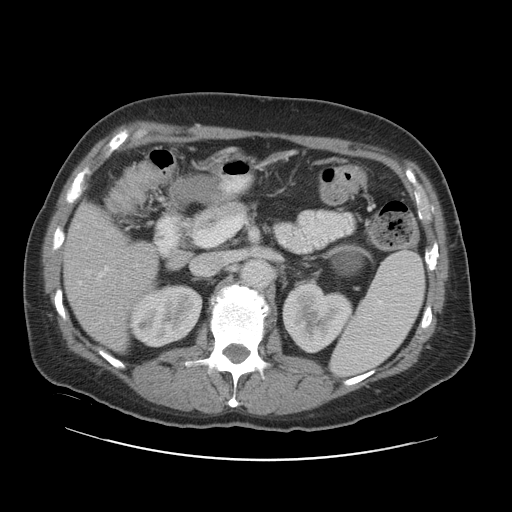
512x512, CT

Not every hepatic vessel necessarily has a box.
The hepatic vessel lies within rect(104, 266, 109, 270).